240x240 | Image width 240 mm
FLAIR magnetic resonance.
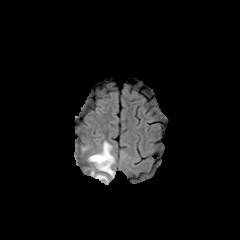
T1-weighted MRI.
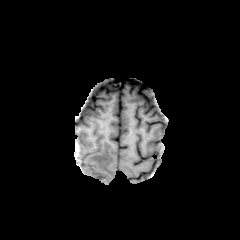
Post-contrast T1-weighted MR image.
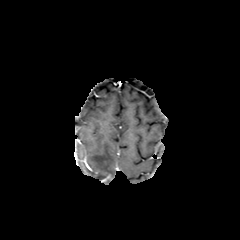
T2-weighted MR image.
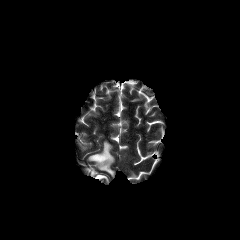
• edema: [x1=86, y1=141, x2=114, y2=181]